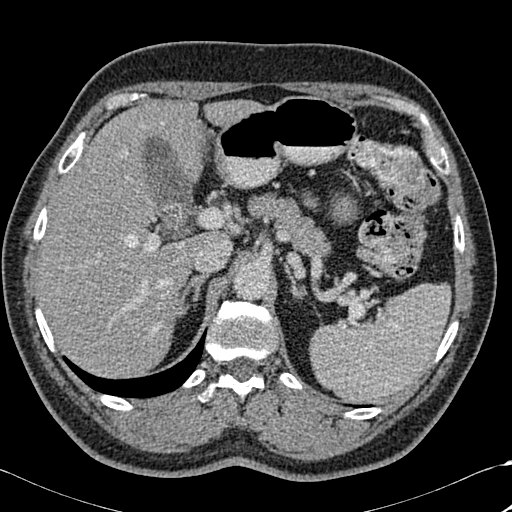 Liver, CT scan slice, 512x512 px

{"liver": ["(x1=41, y1=103, x2=203, y2=378)", "(x1=210, y1=101, x2=253, y2=124)"], "bone": ["(x1=36, y1=310, x2=53, y2=350)", "(x1=454, y1=217, x2=464, y2=251)", "(x1=201, y1=302, x2=276, y2=400)", "(x1=436, y1=322, x2=457, y2=360)", "(x1=280, y1=373, x2=301, y2=388)", "(x1=34, y1=209, x2=46, y2=239)", "(x1=68, y1=133, x2=84, y2=157)", "(x1=184, y1=370, x2=204, y2=386)", "(x1=346, y1=408, x2=379, y2=419)", "(x1=101, y1=395, x2=131, y2=410)"], "lung": ["(x1=63, y1=330, x2=205, y2=397)"]}